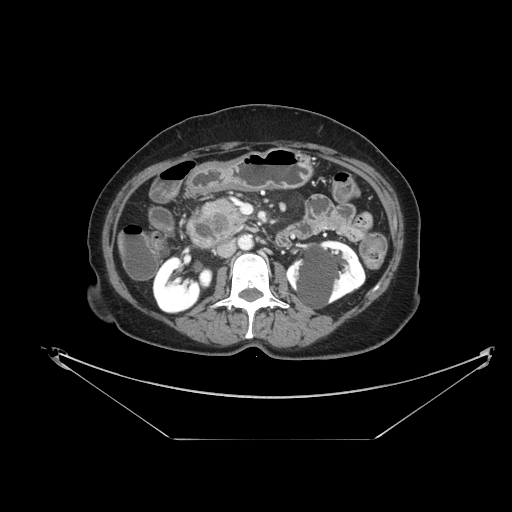 CT scan slice. Pancreas: bounding box (x1=199, y1=199, x2=247, y2=243).
Pancreatic tumor: bounding box (x1=207, y1=213, x2=227, y2=231).